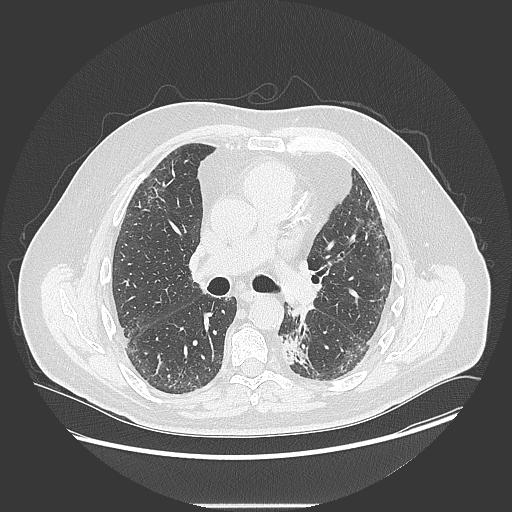 512x512 | Thorax | CT image
The lung tumor is bounded by (x1=277, y1=302, x2=319, y2=377).